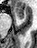 MR | Medial temporal lobe
The anterior hippocampus lies within {"x1": 15, "y1": 7, "x2": 24, "y2": 19}.